512x512, Computed tomography, Field of view 320x320 mm, Slice 353/519
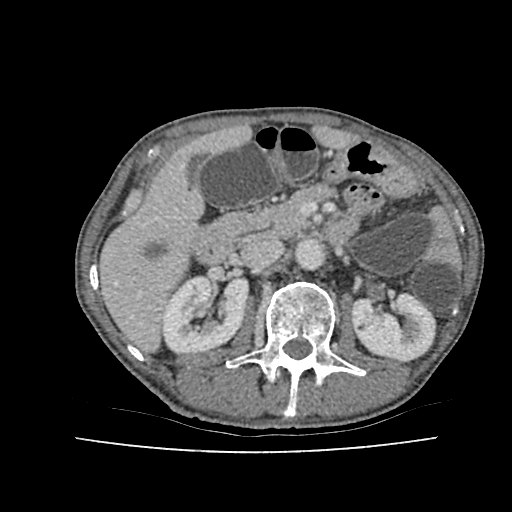 Annotated regions:
* liver: [100,129,248,348], [320,131,350,145]
* kidney: [353,294,434,360], [163,277,247,352]